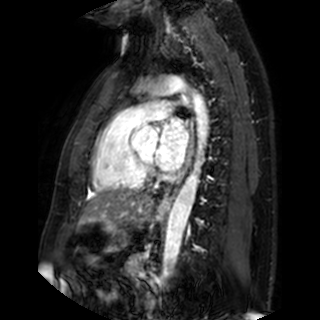

Magnetic resonance. The left atrium is at [x1=155, y1=119, x2=188, y2=171].